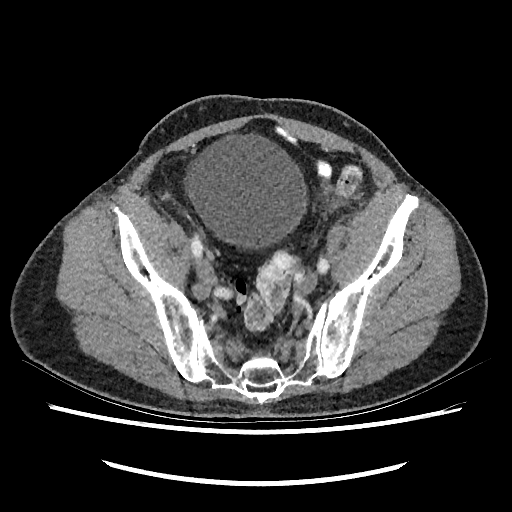 CT scan slice

<segmentation>
  <urinary_bladder>rect(186, 131, 308, 249)</urinary_bladder>
</segmentation>